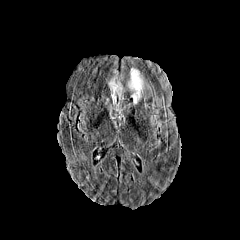
FLAIR magnetic resonance.
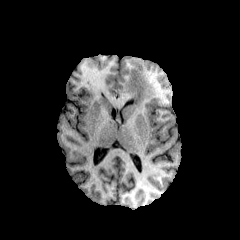
T1-weighted MR of the same slice.
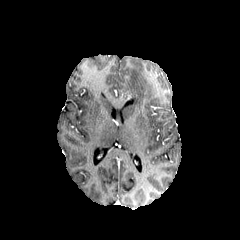
Post-contrast T1-weighted MRI.
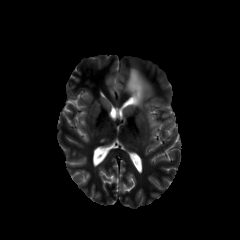
T2-weighted MR image.
Edema = box=[129, 69, 144, 105].